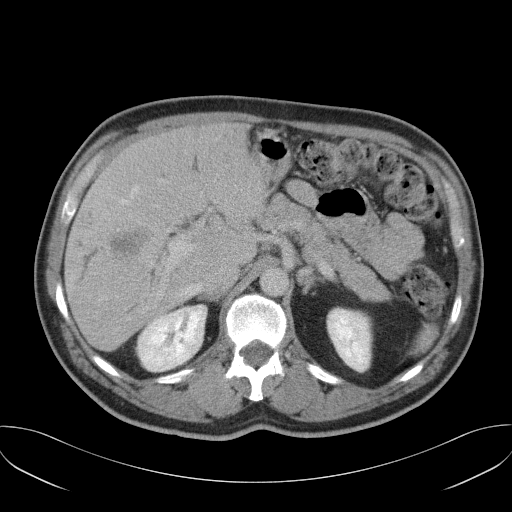 Liver | CT | 512x512 px

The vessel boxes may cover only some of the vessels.
The liver tumor appears at box(110, 232, 146, 259). 3 hepatic vessel regions appear at box(180, 284, 200, 295); box(209, 209, 210, 210); box(163, 235, 191, 271).